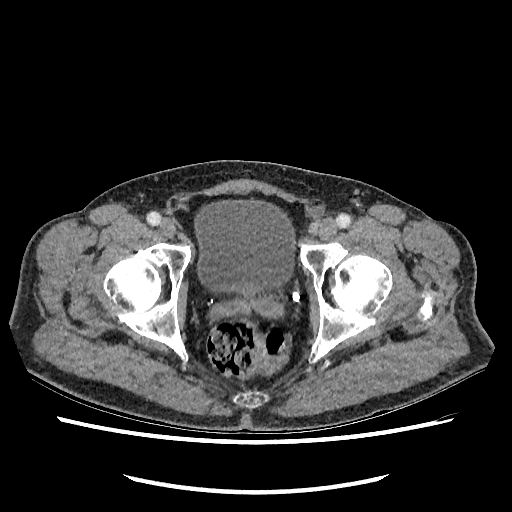

Pelvis. CT. 512x512.
urinary bladder: 194:199:295:299